Slice 83 of 155; 240x240
FLAIR MR.
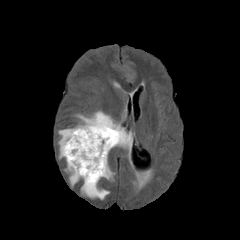
T1-weighted MRI.
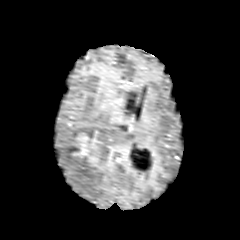
Post-contrast T1-weighted MRI.
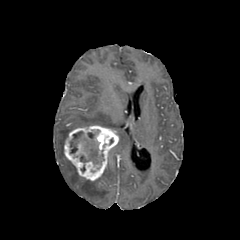
T2-weighted MRI.
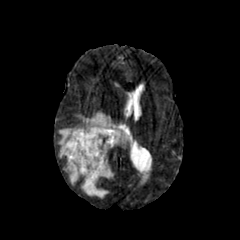
Annotated regions:
• edema: (76, 111, 132, 147), (103, 166, 114, 179), (58, 129, 70, 158), (81, 178, 109, 199), (65, 161, 78, 185)
• enhancing tumor: (64, 124, 119, 182)
• non-enhancing tumor core: (70, 142, 77, 153), (73, 132, 82, 140)